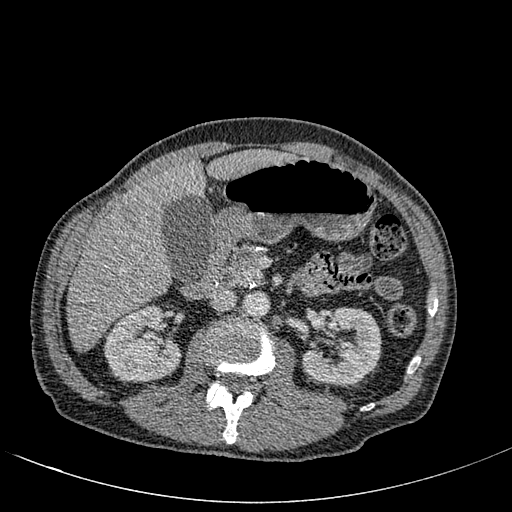

Liver, Computed tomography
<segmentation>
  <liver>x1=206, y1=150, x2=295, y2=179; x1=68, y1=162, x2=204, y2=350</liver>
  <focal_liver_lesion>x1=119, y1=201, x2=145, y2=228</focal_liver_lesion>
  <kidney>x1=104, y1=306, x2=180, y2=381; x1=302, y1=308, x2=380, y2=385</kidney>
</segmentation>